FLAIR MRI.
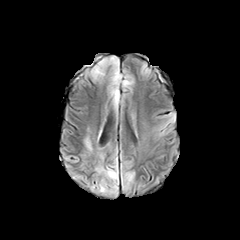
T1-weighted magnetic resonance.
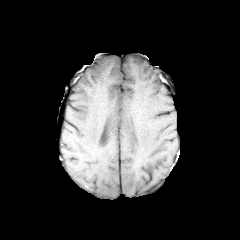
Post-contrast T1-weighted magnetic resonance.
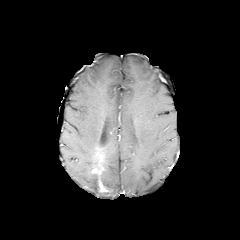
T2-weighted MR.
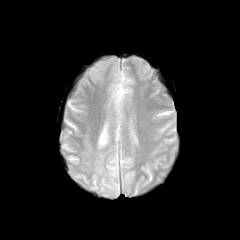
Head
edema: <bbox>101, 160, 118, 194</bbox> | non-enhancing tumor core: <bbox>94, 154, 104, 173</bbox>